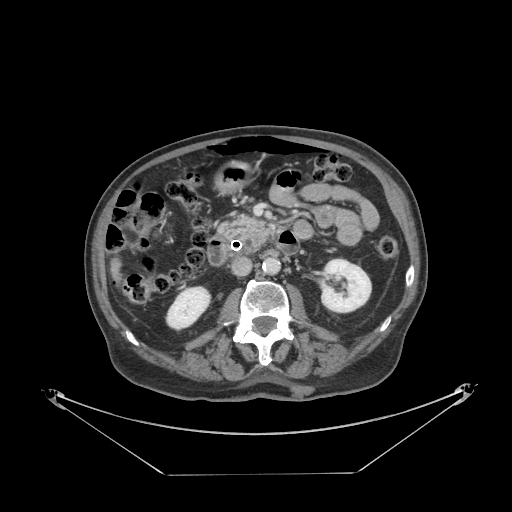 CT slice | 512x512 px
pancreas: x1=220 y1=218 x2=270 y2=246